FLAIR MR.
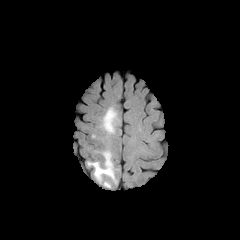
T1-weighted MRI.
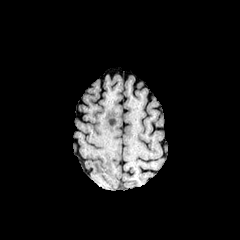
Post-contrast T1-weighted MR.
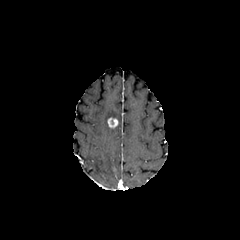
T2-weighted magnetic resonance.
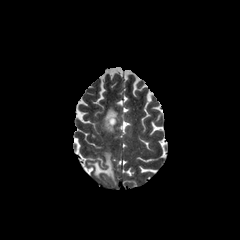
Brain, 240x240 px
<segmentation>
  <edema>box(87, 151, 116, 183); box(99, 106, 117, 134)</edema>
  <enhancing_tumor>box(107, 117, 118, 127)</enhancing_tumor>
</segmentation>